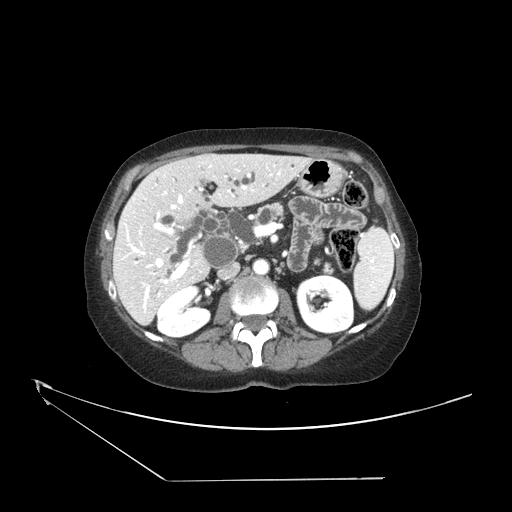
CT. Pancreas — [323,263,332,272], [255,203,283,226].